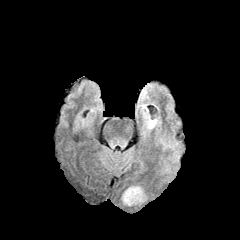
FLAIR MR image.
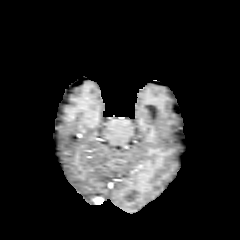
Same slice, T1-weighted MR.
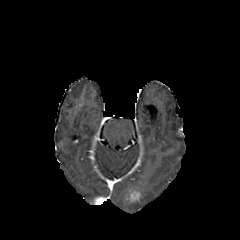
Post-contrast T1-weighted MRI of the same slice.
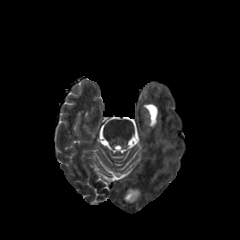
T2-weighted MR.
Brain
The enhancing tumor is located at box(124, 186, 142, 203).